FLAIR MRI.
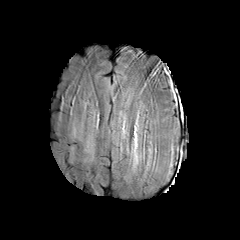
T1-weighted magnetic resonance.
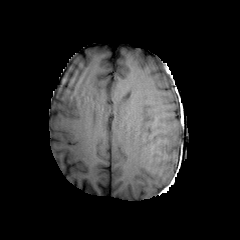
Post-contrast T1-weighted MR.
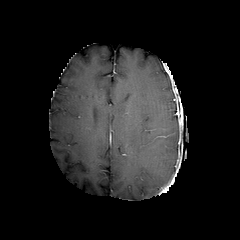
T2-weighted magnetic resonance.
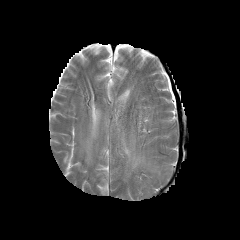
Head. 240x240.
The edema is at bbox(131, 148, 138, 163).